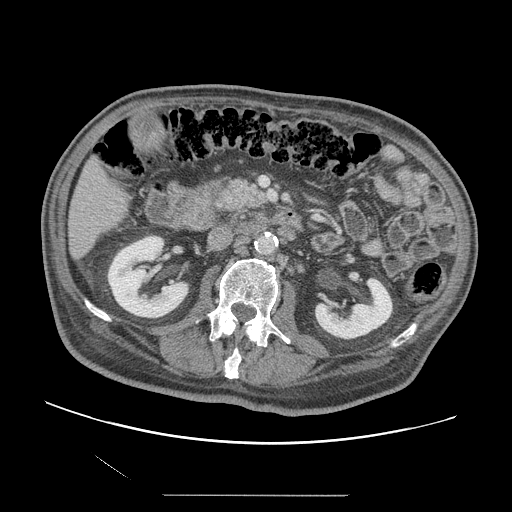

512x512; Computed tomography

Pancreas: bounding box x1=215, y1=176, x2=268, y2=215.